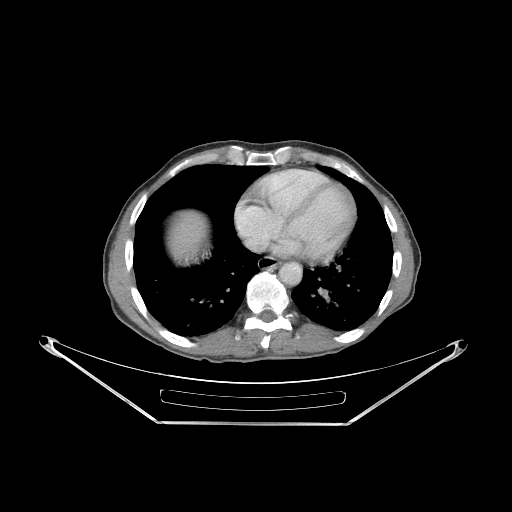 CT

liver: 159,213,213,265 | bone: 393,252,401,276; 159,330,194,346; 347,169,356,176; 247,153,275,164; 131,288,146,317; 335,329,363,342; 245,272,291,347; 125,240,132,270; 385,206,396,231; 130,195,145,223; 379,291,391,314 | lung: 291,167,393,329; 133,164,268,335